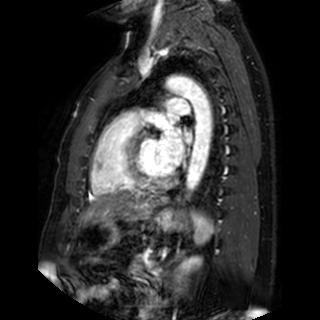
Magnetic resonance, Heart
left atrium: (x1=159, y1=124, x2=184, y2=167), (x1=167, y1=112, x2=178, y2=122), (x1=184, y1=131, x2=193, y2=143)